Field of view 360 mm wide, 5.00 mm slice spacing. Slice 55 of 86. CT. 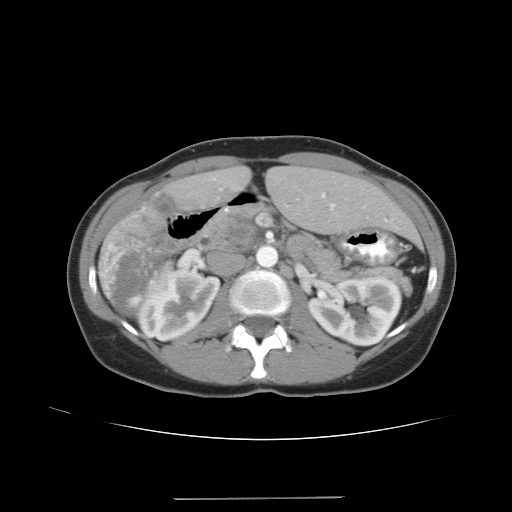 pancreatic_tumor:
  - 224,221,255,250
pancreas:
  - 209,202,415,297